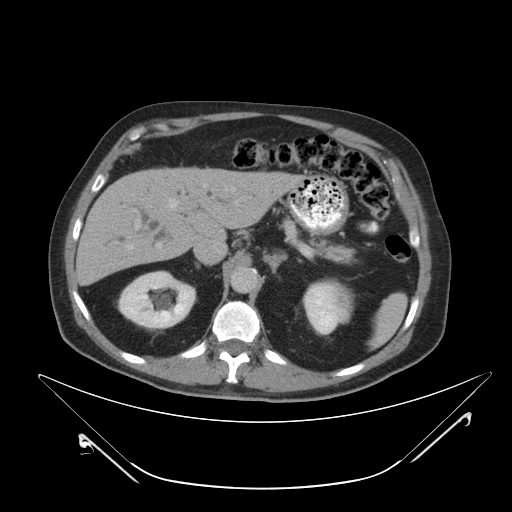 Abdomen, CT image

Pancreas: bounding box rect(321, 245, 352, 262).